Prostate, Field of view 200 mm wide, 3.60 mm slice spacing, Slice index 8, 320x320
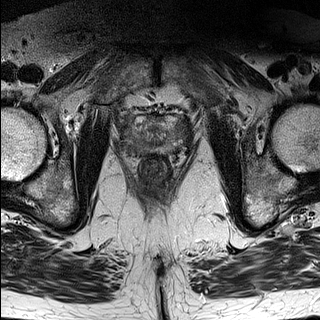
T2-weighted MRI.
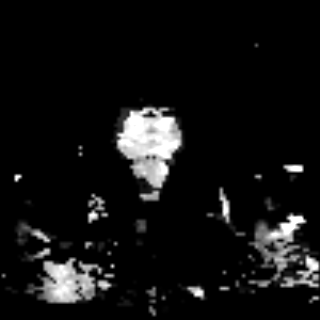
Same slice, ADC MRI.
The prostate lies within (120, 116, 189, 154).